Computed tomography. Lung.
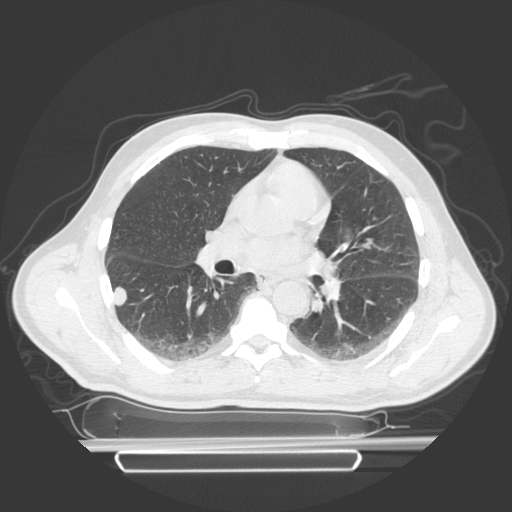

The lung tumor appears at bbox(114, 287, 127, 305).